CT
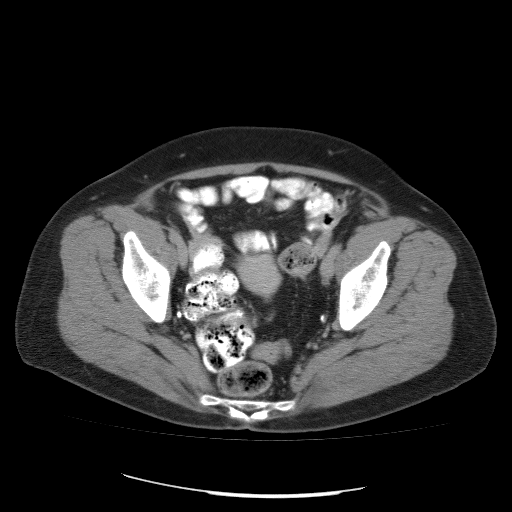
colon_tumor:
  - 252,341,280,361